Image size 512x512. CT. 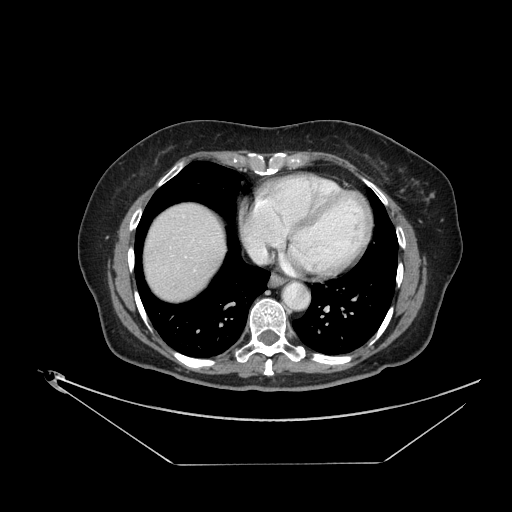
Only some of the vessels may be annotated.
<segmentation>
  <hepatic_vessel>box=[253, 248, 262, 257]</hepatic_vessel>
</segmentation>